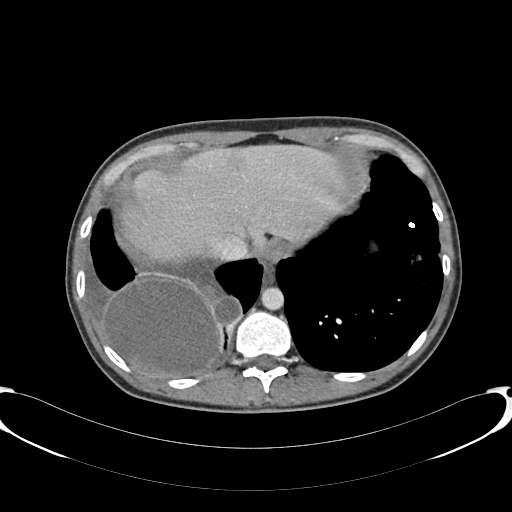

CT slice | 512x512
liver lesion: x1=229, y1=157, x2=241, y2=168 | liver: x1=121, y1=146, x2=365, y2=261